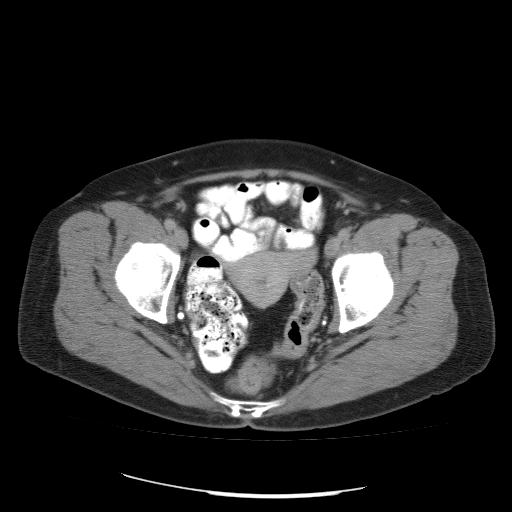

CT
Annotated regions:
* colon tumor: box=[273, 315, 307, 357]